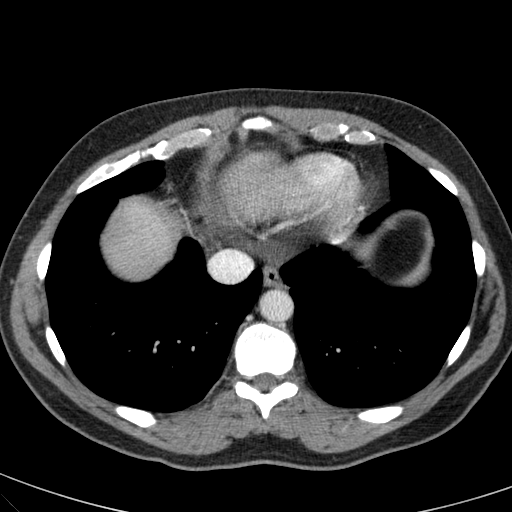

Computed tomography. 512x512. 3 liver regions are bounded by <bbox>233, 181, 240, 191</bbox>, <bbox>108, 203, 175, 266</bbox>, <bbox>237, 158, 268, 181</bbox>.